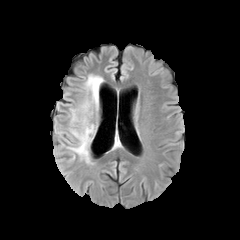
FLAIR MR image.
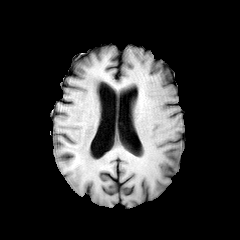
T1-weighted MRI.
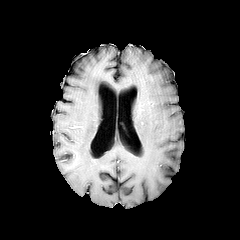
Post-contrast T1-weighted MRI of the same slice.
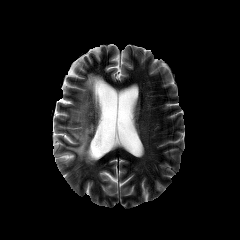
T2-weighted MR of the same slice.
The edema is located at <box>66,74,104,162</box>.